CT image | Slice 114/124
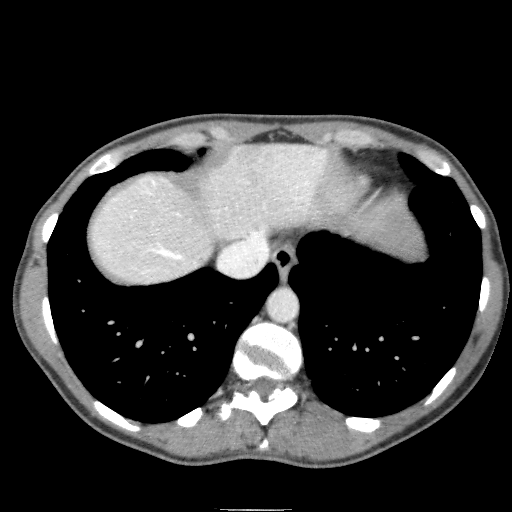 2 liver regions are located at region(358, 201, 420, 256); region(90, 143, 356, 286).